Head, Slice index 82
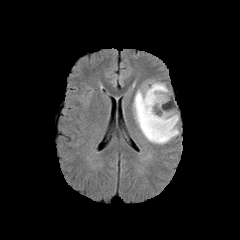
FLAIR MR image.
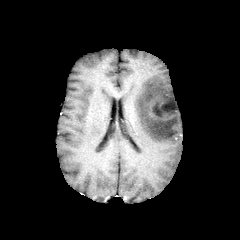
T1-weighted magnetic resonance.
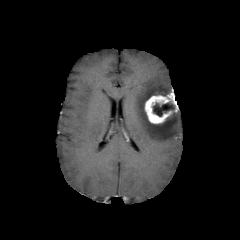
Same slice, post-contrast T1-weighted magnetic resonance.
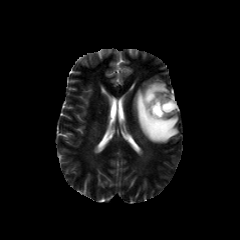
T2-weighted MR image.
Non-enhancing tumor core: 153,102,174,116.
Enhancing tumor: 144,89,178,124.
Edema: 133,79,179,144.